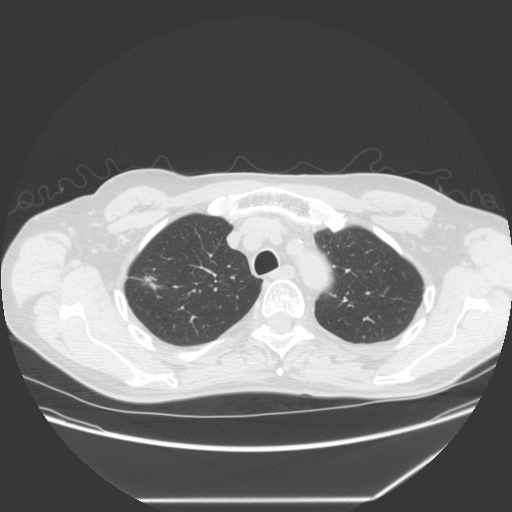
CT.

Lung tumor: bounding box 141:274:167:295.